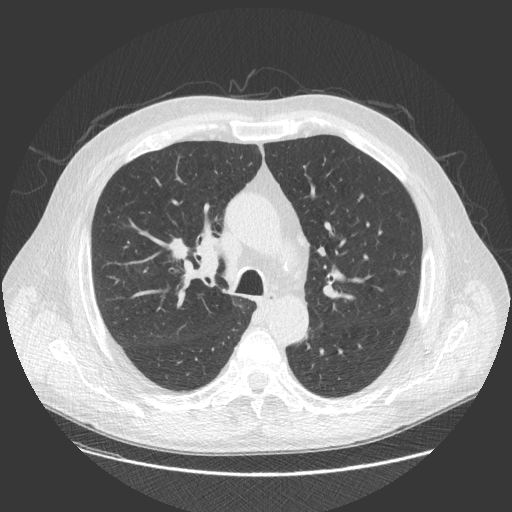
CT scan slice | 512x512 px
The lung tumor lies within rect(166, 234, 196, 265).